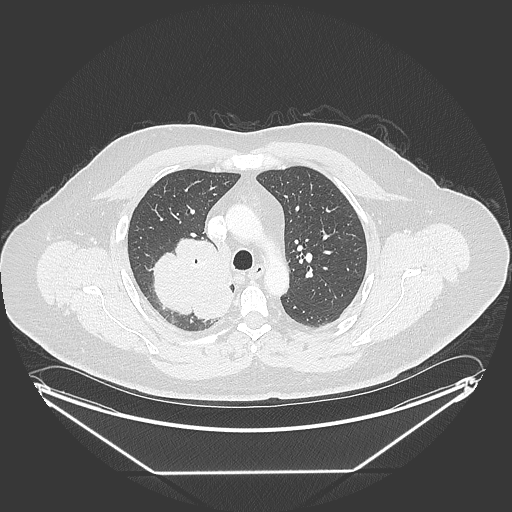

CT slice

The lung tumor appears at region(154, 239, 231, 318).